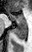
MR image
Anterior hippocampus at region(7, 11, 25, 22).
Posterior hippocampus at region(14, 23, 27, 39).